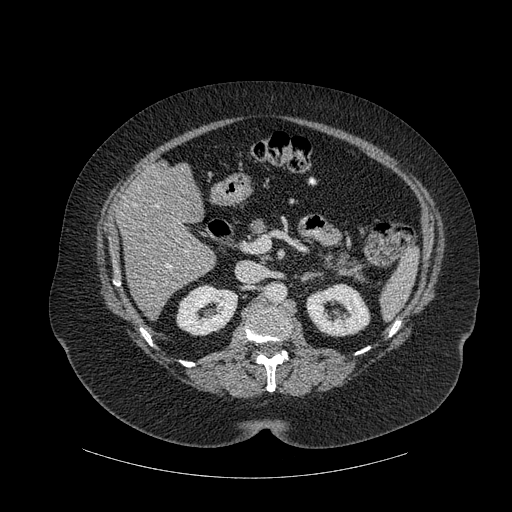
Abdomen. CT scan slice.
The liver appears at [116, 161, 216, 314]. 2 kidney regions are located at [307, 284, 369, 335], [177, 286, 237, 334]. 6 bone regions are bounded by [245, 299, 290, 342], [256, 351, 287, 391], [140, 327, 152, 345], [355, 346, 369, 354], [180, 360, 194, 366], [389, 321, 400, 336].